Computed tomography, 512x512 px, Abdomen, Slice index 442 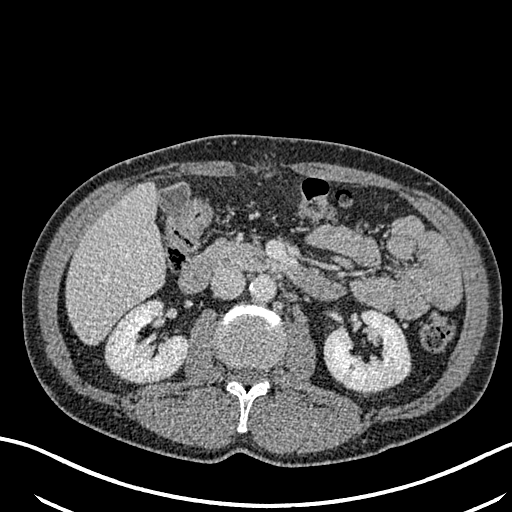 2 kidney regions are bounded by x1=106 y1=301 x2=187 y2=381, x1=325 y1=311 x2=409 y2=390. The liver is bounded by x1=67 y1=181 x2=165 y2=343.